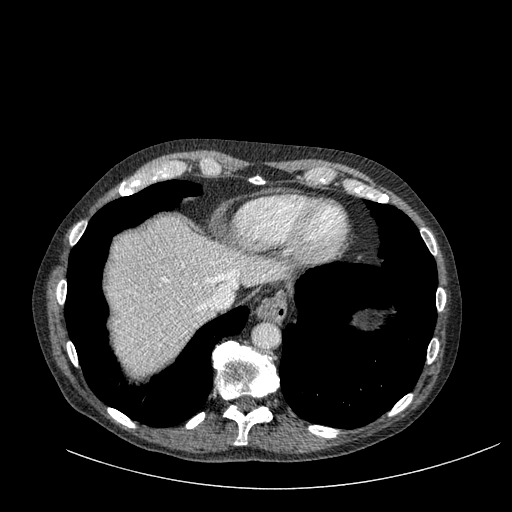
Abdomen | Computed tomography
liver: region(107, 215, 290, 373)